Slice index 72; Head
FLAIR MR.
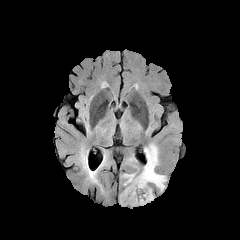
T1-weighted magnetic resonance.
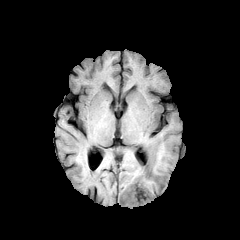
Post-contrast T1-weighted MRI.
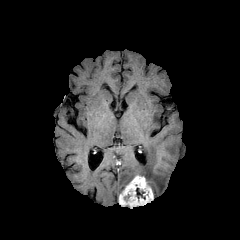
T2-weighted magnetic resonance.
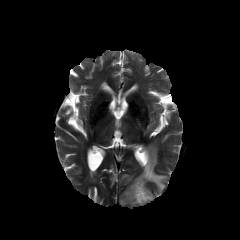
edema:
  - (139, 143, 166, 191)
  - (122, 174, 135, 185)
enhancing_tumor:
  - (119, 175, 153, 207)